FLAIR MRI.
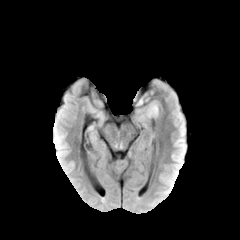
T1-weighted MRI.
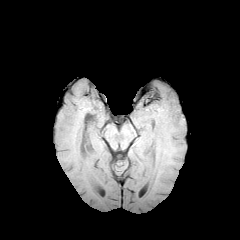
Post-contrast T1-weighted magnetic resonance.
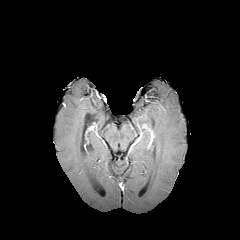
T2-weighted MRI.
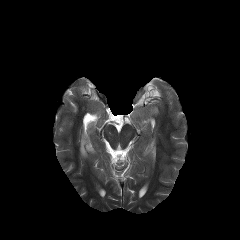
<segmentation>
  <edema><box>146,102,158,117</box></edema>
</segmentation>